Computed tomography | Slice 404/908

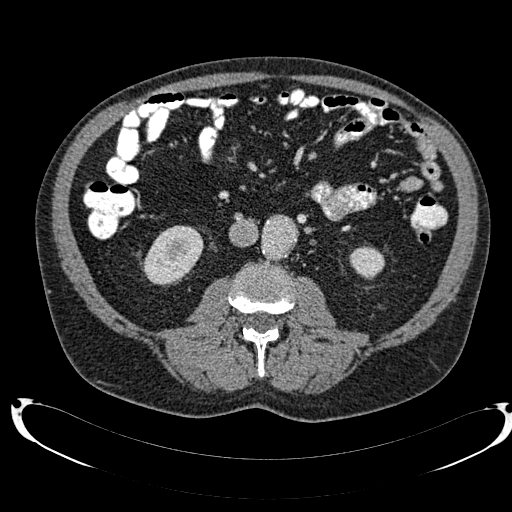
2 kidney regions are bounded by (144,225,203,284), (349,247,384,278).